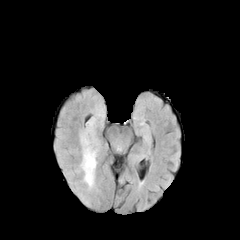
FLAIR MRI.
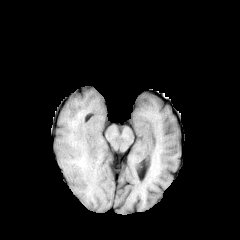
T1-weighted MR image.
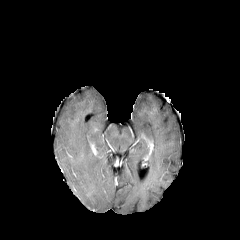
Post-contrast T1-weighted MR.
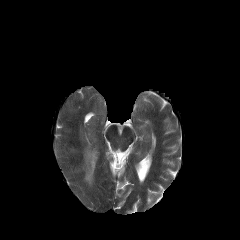
Same slice, T2-weighted magnetic resonance.
Brain
The edema is located at l=83, t=149, r=95, b=186.